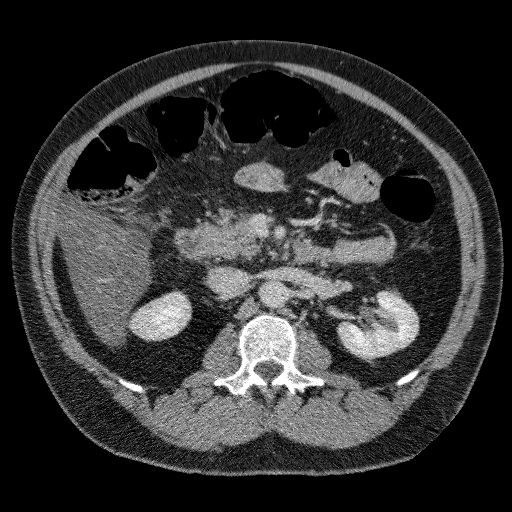 Liver. Computed tomography. Annotated regions:
* focal liver lesion: 123 232 148 256
* liver: 59 202 148 342
* kidney: 132 293 188 337, 339 292 416 357